MRI, Image size 35x48
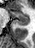
anterior hippocampus: x1=11 y1=11 x2=28 y2=17 | posterior hippocampus: x1=16 y1=18 x2=29 y2=27